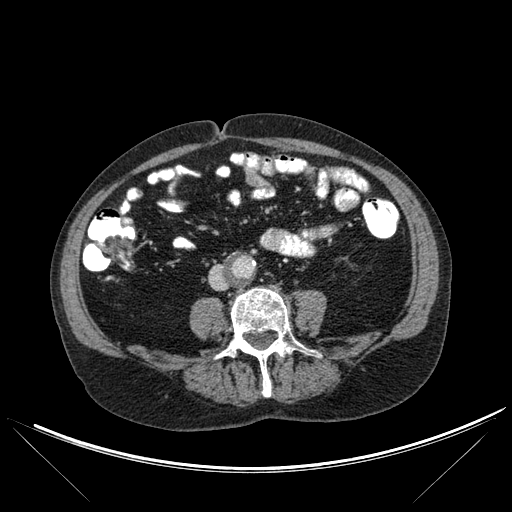

Computed tomography
The bone appears at (220,288,306,396).